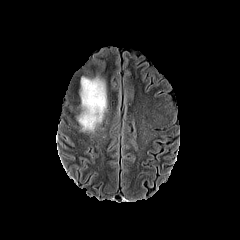
FLAIR magnetic resonance.
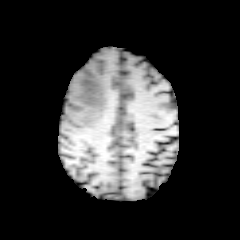
T1-weighted magnetic resonance.
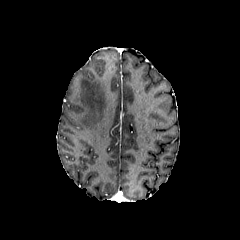
Post-contrast T1-weighted MR image of the same slice.
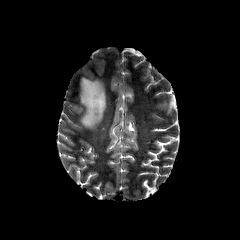
T2-weighted MR.
- edema: 78, 78, 107, 132